240x240, Slice 125 of 155
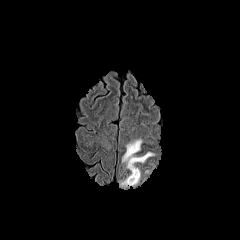
FLAIR magnetic resonance.
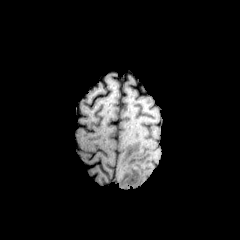
T1-weighted MRI.
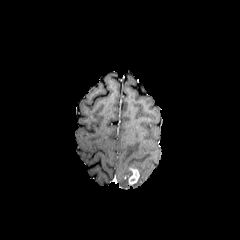
Post-contrast T1-weighted MR of the same slice.
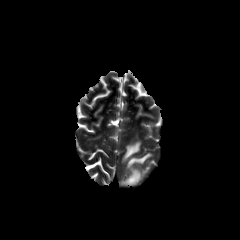
T2-weighted MR image.
enhancing tumor: 129 167 138 185 | edema: 122 140 152 168, 119 178 130 189